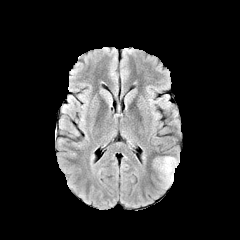
FLAIR MR.
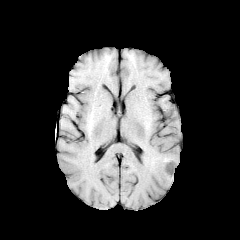
T1-weighted MRI of the same slice.
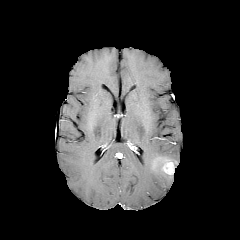
Post-contrast T1-weighted MR image.
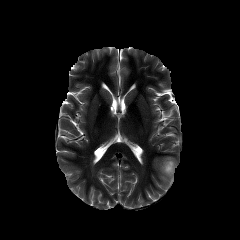
T2-weighted magnetic resonance.
Head
The enhancing tumor is located at (x1=162, y1=160, x2=174, y2=174). The edema appears at (x1=157, y1=156, x2=178, y2=186).